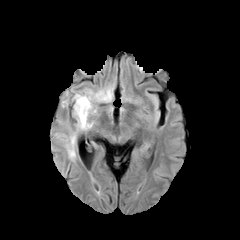
FLAIR MR.
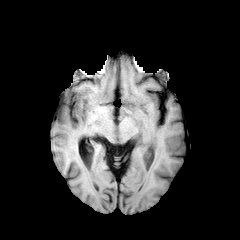
Same slice, T1-weighted MR image.
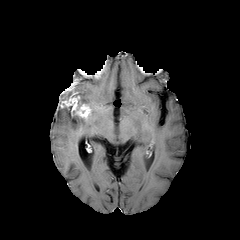
Post-contrast T1-weighted magnetic resonance.
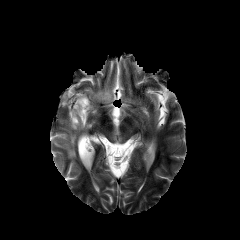
T2-weighted MR image.
Findings:
- non-enhancing tumor core: x1=63, y1=84, x2=81, y2=100
- enhancing tumor: x1=64, y1=84, x2=77, y2=95; x1=64, y1=95, x2=91, y2=120
- edema: x1=56, y1=84, x2=113, y2=158